MR image | Image size 35x56 | Slice 12 of 34
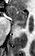
anterior_hippocampus:
  - (x1=8, y1=6, x2=26, y2=22)
posterior_hippocampus:
  - (x1=15, y1=23, x2=25, y2=27)